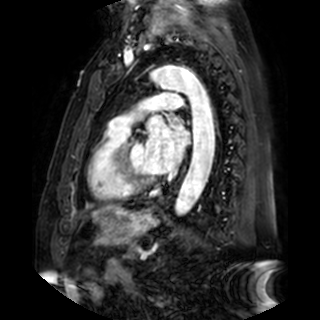
Heart; Magnetic resonance
left_atrium:
  - left=145, top=117, right=189, bottom=173